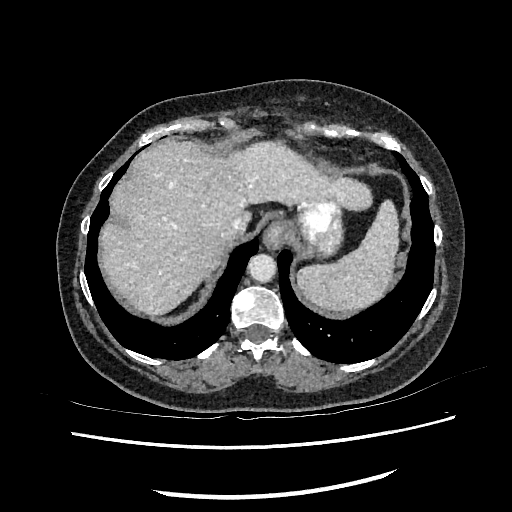

CT slice, 512x512
The liver is at box=[100, 140, 368, 313].